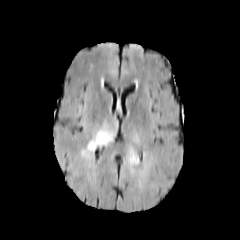
FLAIR MRI.
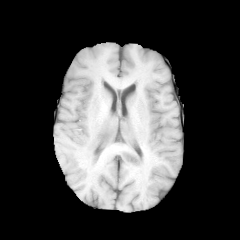
T1-weighted MR.
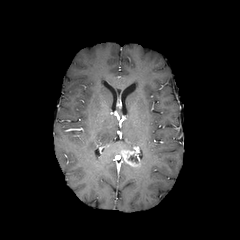
Post-contrast T1-weighted MR image of the same slice.
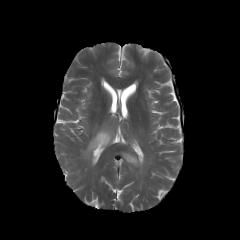
T2-weighted MRI.
Brain
non-enhancing tumor core: [x1=127, y1=154, x2=138, y2=163] | enhancing tumor: [x1=121, y1=149, x2=140, y2=166] | edema: [x1=81, y1=125, x2=114, y2=157]